FLAIR MRI.
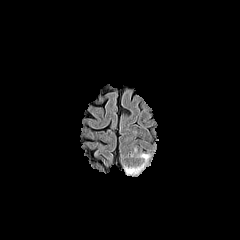
T1-weighted MR.
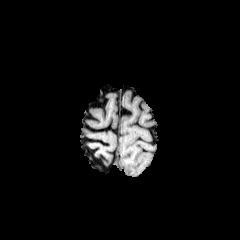
Post-contrast T1-weighted MR.
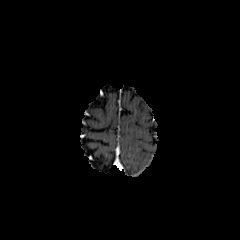
T2-weighted MR image.
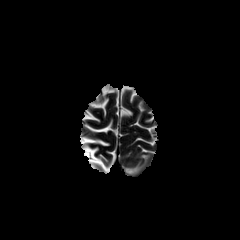
240x240 px.
The edema is located at (left=125, top=167, right=141, bottom=174).